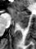 MR image.
{
  "posterior_hippocampus": [
    "rect(19, 23, 27, 28)"
  ],
  "anterior_hippocampus": [
    "rect(9, 7, 29, 22)"
  ]
}